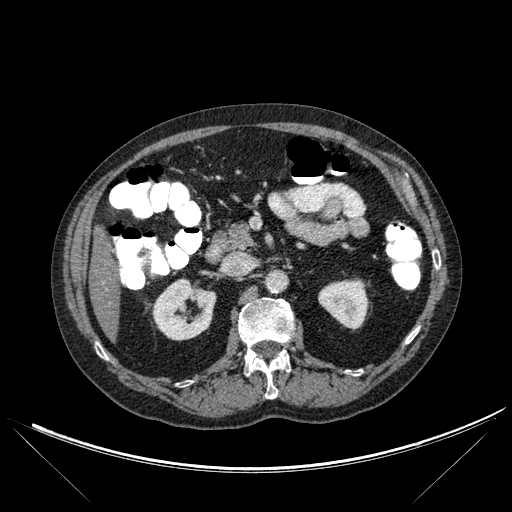
CT slice; Abdomen
The liver appears at (89,232,122,340). 2 kidney regions appear at (153,279,215,339), (318,280,367,328). 4 bone regions are located at (433,251,440,268), (345,369,362,375), (238,298,294,398), (405,327,418,343).